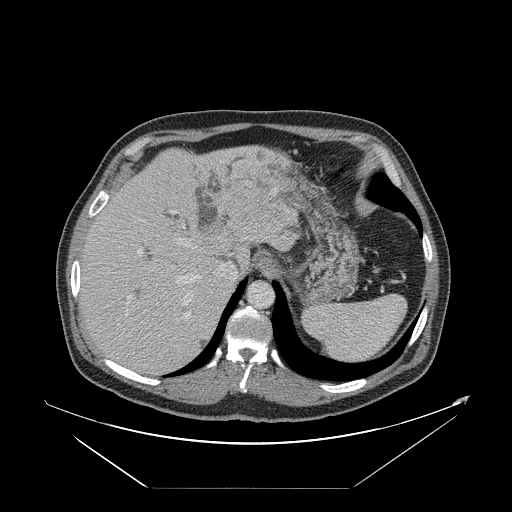 CT, Liver
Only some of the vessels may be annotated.
* hepatic vessel: 176:238:195:247, 125:310:127:315, 127:295:131:303, 176:274:200:284, 137:247:142:255, 181:312:190:319, 182:292:192:305, 171:211:175:213, 182:222:183:227, 171:266:174:267, 214:262:236:284, 251:238:256:239
* liver tumor: 203:212:232:233